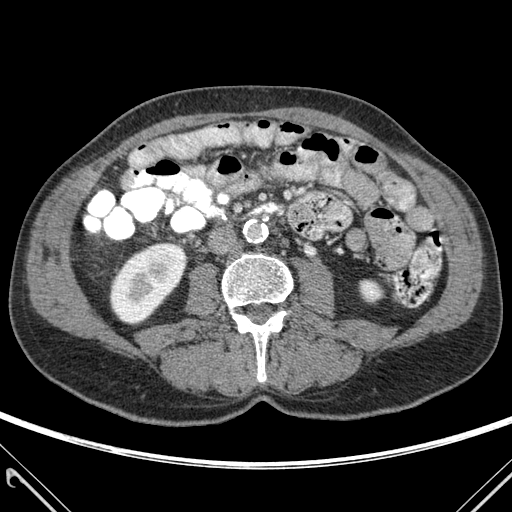
CT image | Abdomen
The bone appears at box=[222, 254, 292, 381]. 2 kidney regions appear at box=[362, 282, 379, 299]; box=[111, 244, 184, 322].